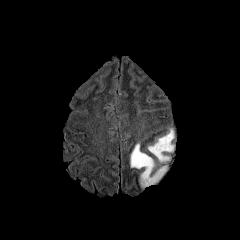
FLAIR magnetic resonance.
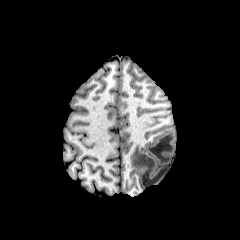
T1-weighted MR image of the same slice.
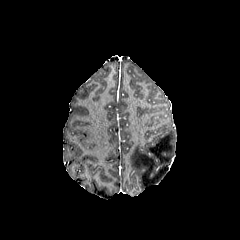
Same slice, post-contrast T1-weighted MRI.
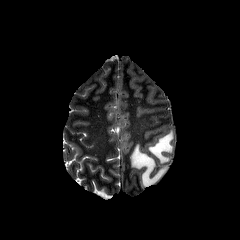
T2-weighted MRI.
Brain; 240x240
The non-enhancing tumor core is bounded by <box>158,165,168,176</box>. 2 edema regions appear at <box>147,129,174,161</box>, <box>130,144,160,186</box>.